Slice 74 of 155
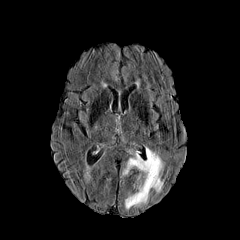
FLAIR magnetic resonance.
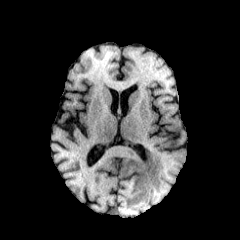
T1-weighted magnetic resonance.
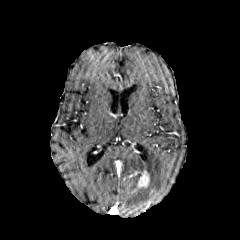
Same slice, post-contrast T1-weighted magnetic resonance.
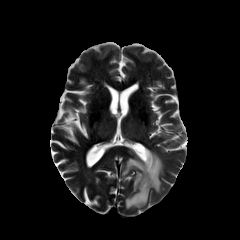
T2-weighted MR.
The edema is bounded by <box>121,147,161,210</box>. The enhancing tumor appears at <box>138,170,150,188</box>.